Abdomen. Computed tomography. 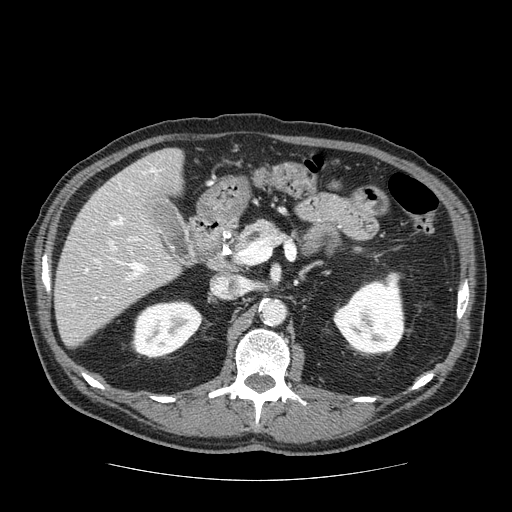
Segmented structures:
- pancreas: [x1=232, y1=220, x2=285, y2=250]